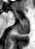 Hippocampus, Magnetic resonance
Posterior hippocampus = 16, 21, 28, 34.
Anterior hippocampus = 13, 7, 27, 20.